Brain | Image size 240x240
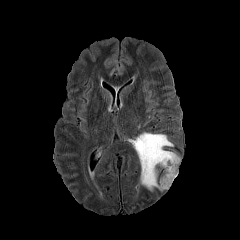
FLAIR magnetic resonance.
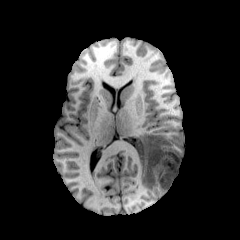
T1-weighted MRI of the same slice.
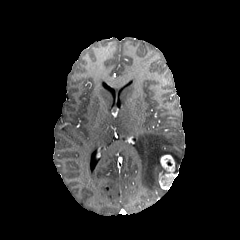
Post-contrast T1-weighted MR image.
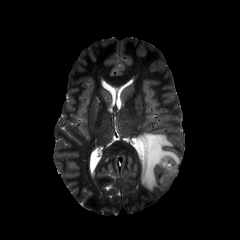
T2-weighted MR.
non-enhancing_tumor_core:
  - l=157, t=164, r=170, b=174
enhancing_tumor:
  - l=158, t=155, r=177, b=189
edema:
  - l=134, t=132, r=180, b=192